240x240, Slice 58/155, Head
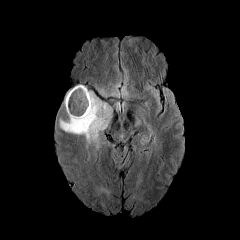
FLAIR MR.
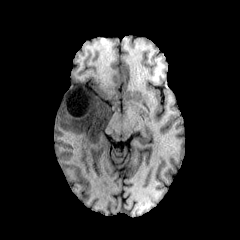
T1-weighted MR image.
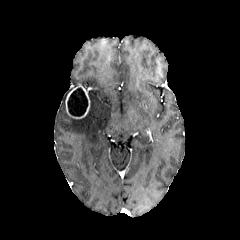
Post-contrast T1-weighted MRI.
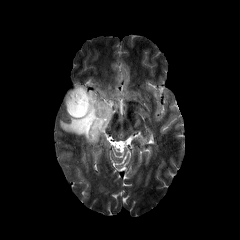
Same slice, T2-weighted MRI.
<segmentation>
  <enhancing_tumor>region(65, 85, 89, 119)</enhancing_tumor>
  <non-enhancing_tumor_core>region(68, 87, 87, 116)</non-enhancing_tumor_core>
  <edema>region(96, 89, 107, 98); region(58, 91, 111, 150)</edema>
</segmentation>